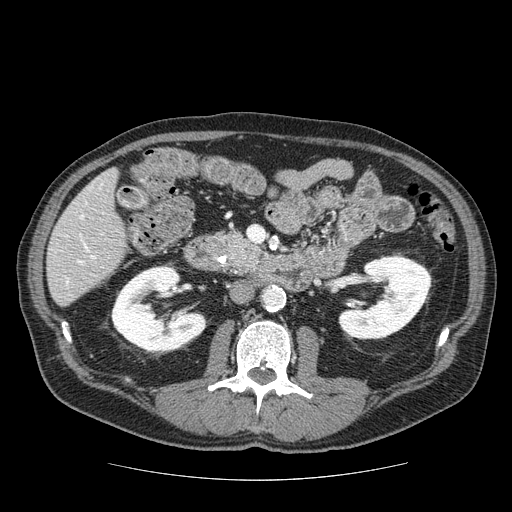

CT slice
Pancreas: bounding box 217,230,267,274.